FLAIR MR image.
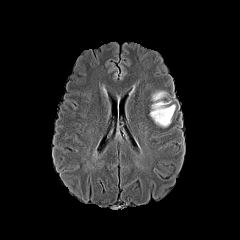
T1-weighted MRI.
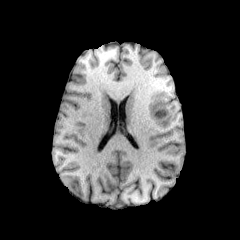
Post-contrast T1-weighted MR.
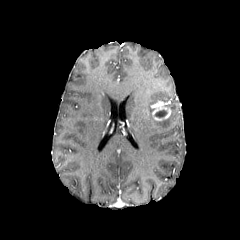
T2-weighted MR.
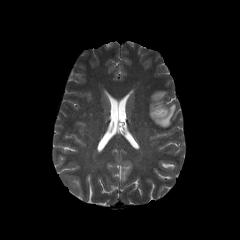
edema: region(149, 104, 176, 128); region(149, 90, 168, 103) | enhancing tumor: region(150, 101, 171, 120) | non-enhancing tumor core: region(155, 110, 168, 117)